512x512 px. CT scan slice. Field of view 496 mm wide, 0.80 mm slice spacing.
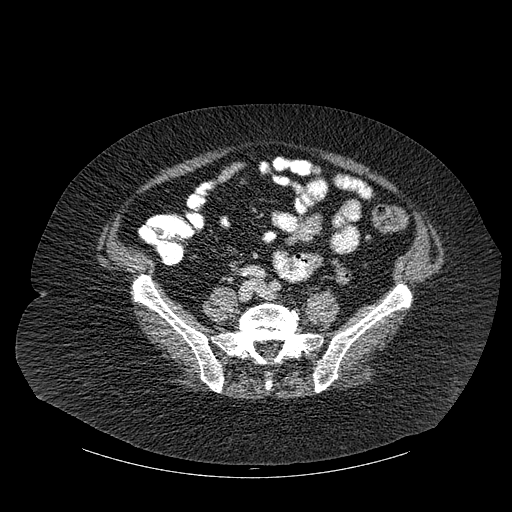

Bone = {"x1": 313, "y1": 284, "x2": 411, "y2": 392}, {"x1": 265, "y1": 372, "x2": 271, "y2": 389}, {"x1": 133, "y1": 275, "x2": 322, "y2": 392}.